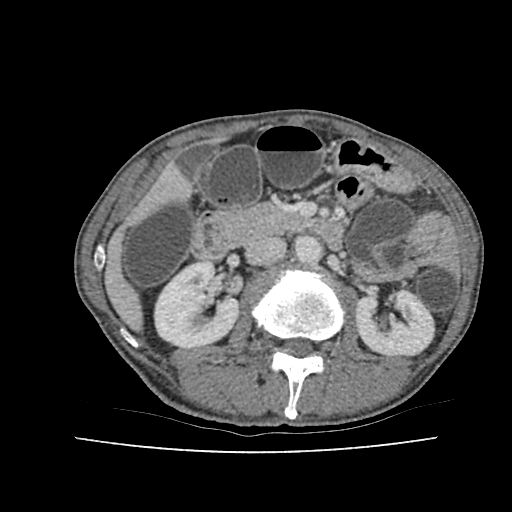 CT image.

2 kidney regions are bounded by <bbox>357, 291, 433, 354</bbox>, <bbox>155, 262, 237, 347</bbox>. 2 liver regions are bounded by <bbox>129, 168, 185, 224</bbox>, <bbox>106, 240, 139, 320</bbox>.